512x512. CT slice. 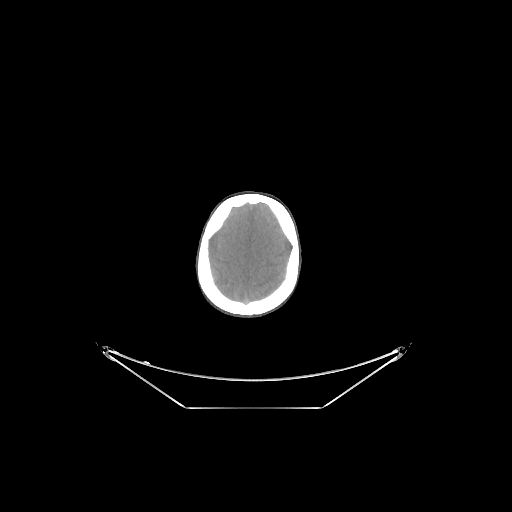

- bone: bbox=[198, 194, 298, 314]
- brain: bbox=[208, 202, 292, 303]